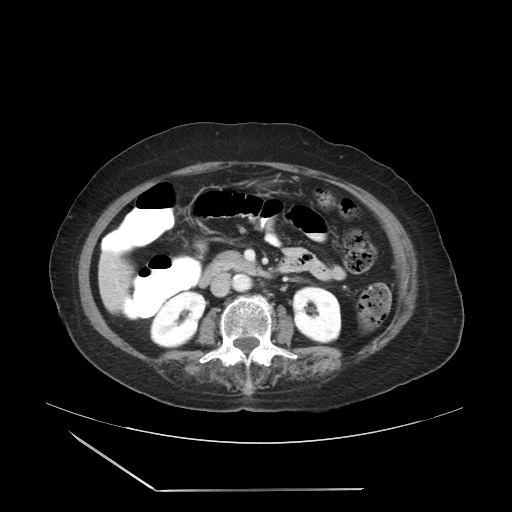

Image size 512x512. CT image. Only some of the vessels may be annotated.
<segmentation>
  <hepatic_vessel><bbox>112, 254, 115, 255</bbox>, <bbox>103, 251, 108, 259</bbox>, <bbox>123, 299, 127, 308</bbox>, <bbox>116, 280, 119, 290</bbox></hepatic_vessel>
  <liver_tumor><bbox>118, 282, 129, 291</bbox></liver_tumor>
</segmentation>